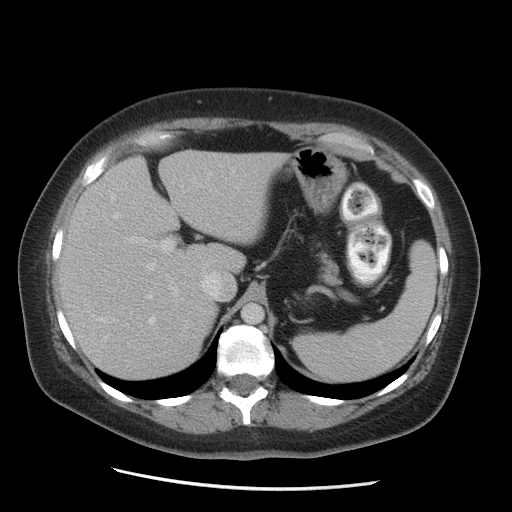
CT scan slice. Image size 512x512. Liver.
Annotated regions:
- liver: rect(57, 151, 282, 378)
- hepatic lesion: rect(103, 194, 109, 202)